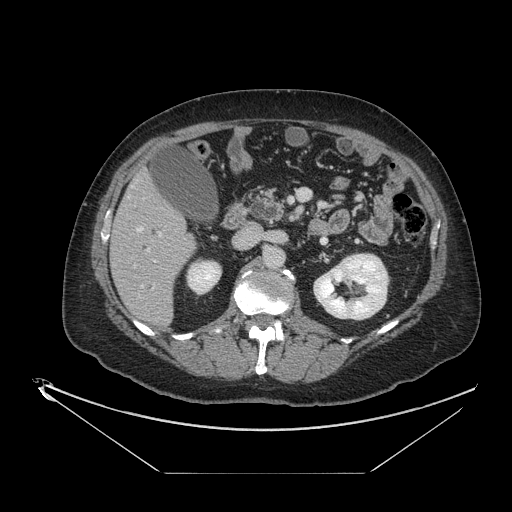

Abdomen, CT image
The pancreas is bounded by l=264, t=194, r=284, b=220.